CT slice; Slice index 580; Liver
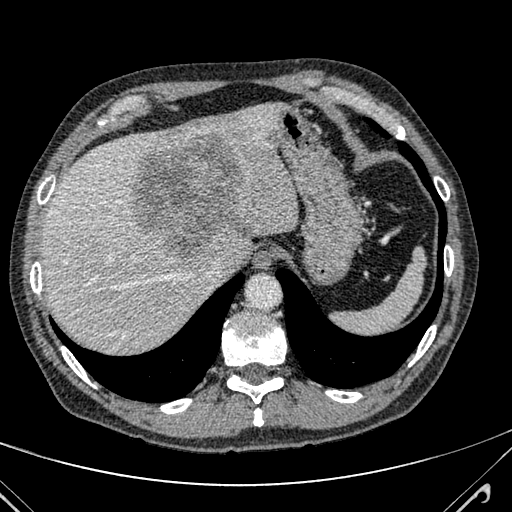

Hepatic lesion = [268, 129, 275, 142], [131, 134, 251, 262].
Liver = [43, 104, 298, 352].